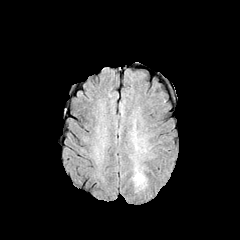
FLAIR MR.
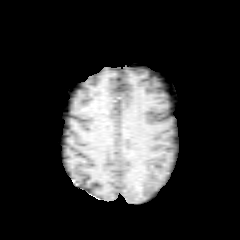
Same slice, T1-weighted MRI.
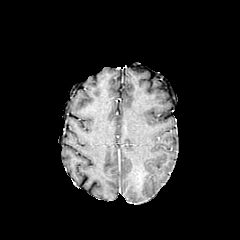
Post-contrast T1-weighted magnetic resonance.
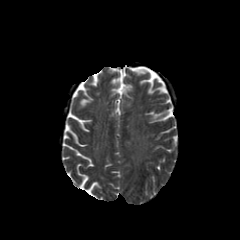
T2-weighted MR image of the same slice.
Edema — rect(135, 174, 143, 184).